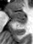 Medial temporal lobe | MR
The posterior hippocampus is bounded by (14, 20, 26, 24). The anterior hippocampus is at (8, 9, 26, 19).